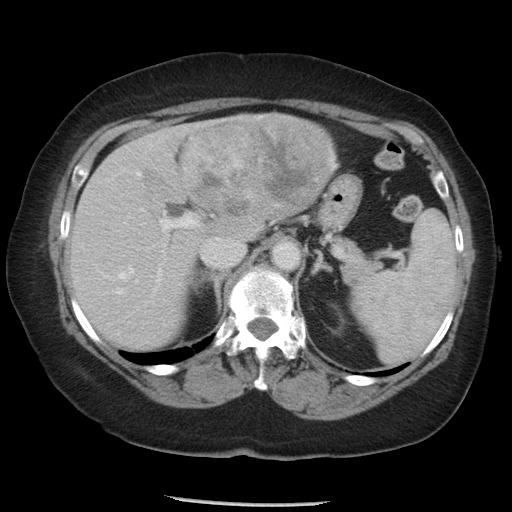

512x512 px. CT image.

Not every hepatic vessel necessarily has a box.
<segmentation>
  <liver_tumor>[x1=189, y1=114, x2=332, y2=217]</liver_tumor>
  <hepatic_vessel>[x1=135, y1=280, x2=137, y2=282], [x1=82, y1=243, x2=83, y2=248], [x1=116, y1=287, x2=123, y2=293], [x1=162, y1=243, x2=165, y2=252], [x1=140, y1=208, x2=143, y2=210], [x1=160, y1=212, x2=208, y2=236], [x1=149, y1=143, x2=151, y2=147], [x1=118, y1=266, x2=133, y2=280], [x1=136, y1=171, x2=140, y2=175]</hepatic_vessel>
</segmentation>